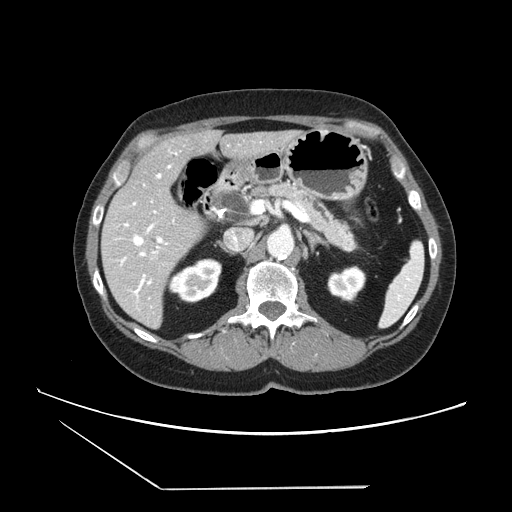
CT scan slice.
Pancreas — (267, 184, 354, 249).